Slice 132/228; Lung; CT scan slice
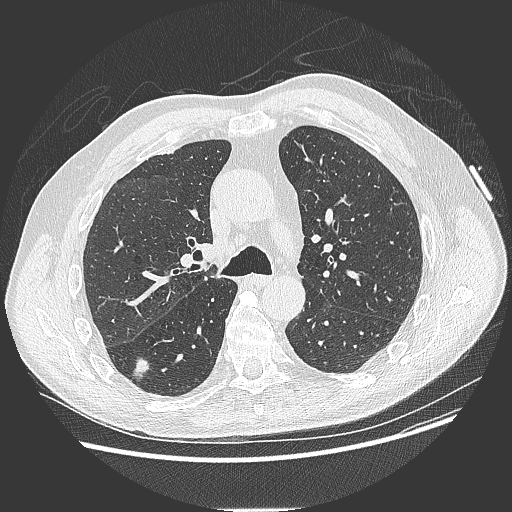 The lung tumor is at left=131, top=356, right=150, bottom=382.